Head
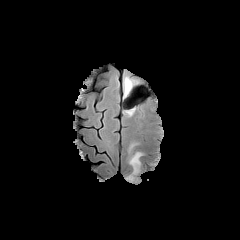
FLAIR magnetic resonance.
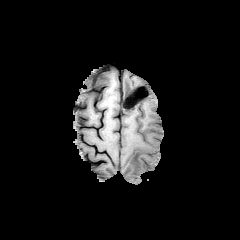
T1-weighted MR image.
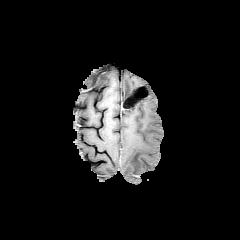
Post-contrast T1-weighted MRI of the same slice.
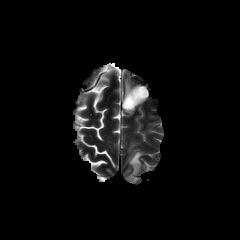
T2-weighted MRI.
Edema — 126 150 144 183, 123 78 131 98.